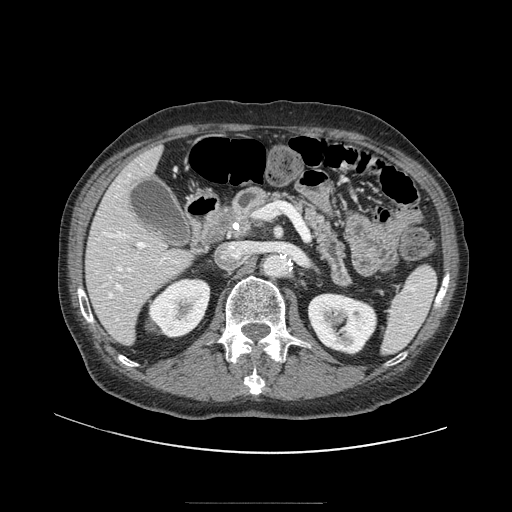

CT slice | Abdomen
Pancreatic tumor at l=219, t=210, r=240, b=222.
Pancreas at l=233, t=188, r=349, b=285.